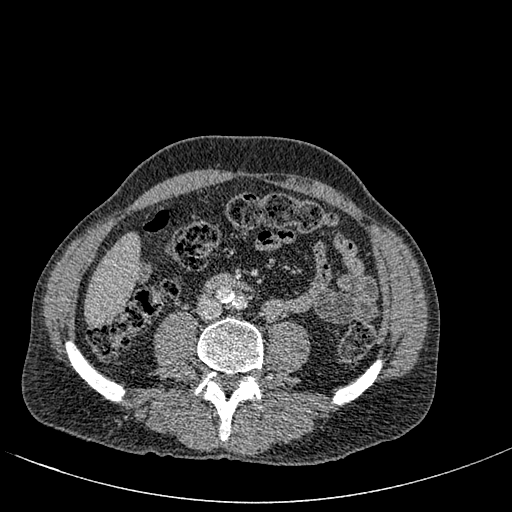

Liver. CT image. 512x512 px.

Liver — [85, 233, 138, 323].